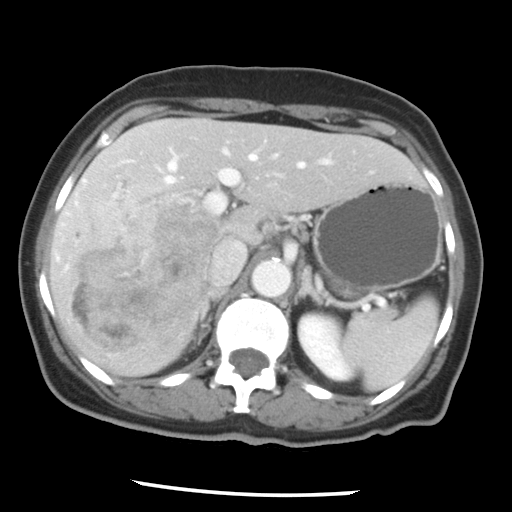 CT image
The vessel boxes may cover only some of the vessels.
hepatic_vessel:
  - 61:233:63:241
  - 248:153:257:160
  - 156:147:178:185
  - 205:193:224:212
  - 83:178:88:187
  - 298:162:304:167
  - 321:159:330:162
  - 218:165:238:184
  - 216:241:243:278
  - 225:150:226:152
liver_tumor:
  - 70:189:218:352